Image width 240 mm; Slice index 57; 240x240
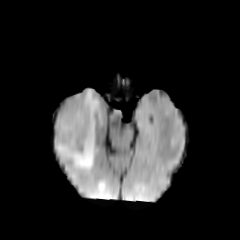
FLAIR MR image.
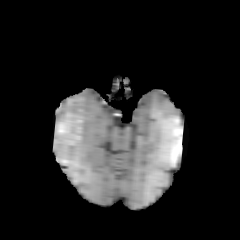
T1-weighted magnetic resonance.
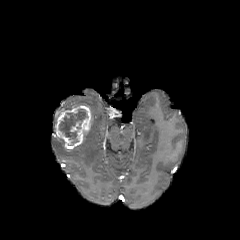
Same slice, post-contrast T1-weighted magnetic resonance.
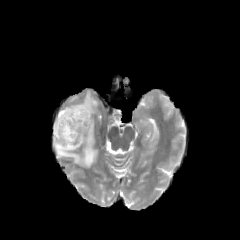
T2-weighted magnetic resonance.
enhancing tumor: region(55, 105, 93, 150) | edema: region(54, 89, 100, 168) | non-enhancing tumor core: region(58, 109, 86, 144)